FLAIR MRI.
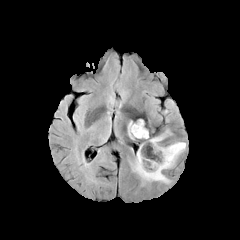
T1-weighted MR image.
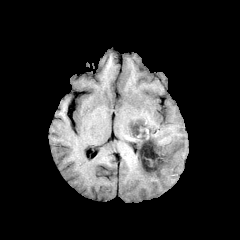
Post-contrast T1-weighted MRI.
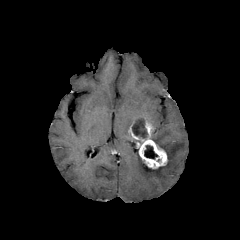
T2-weighted MR image.
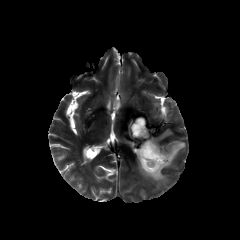
240x240 px, Head
The enhancing tumor is at [x1=128, y1=120, x2=167, y2=168]. 2 edema regions are located at [x1=151, y1=130, x2=170, y2=143], [x1=133, y1=141, x2=186, y2=182]. 3 non-enhancing tumor core regions are located at [x1=141, y1=158, x2=159, y2=170], [x1=131, y1=119, x2=148, y2=139], [x1=144, y1=145, x2=158, y2=159].